CT image. 512x512 px. 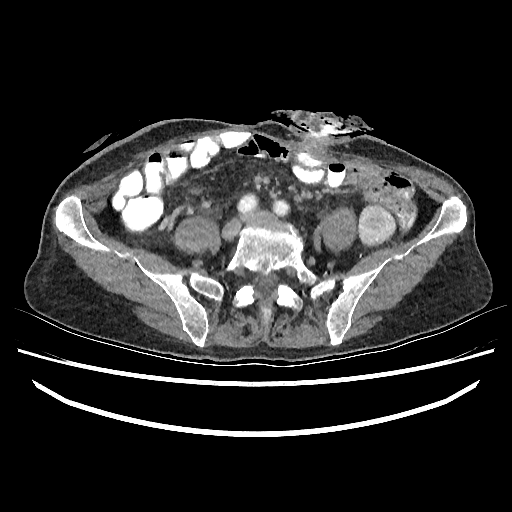

kidney:
  - <bbox>385, 254, 405, 262</bbox>
  - <bbox>359, 206, 394, 244</bbox>